FLAIR MR image.
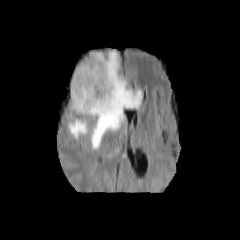
T1-weighted magnetic resonance.
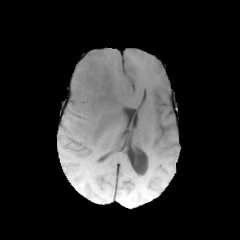
Post-contrast T1-weighted MR.
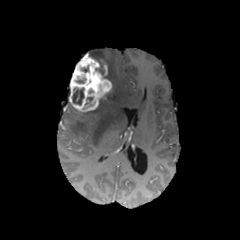
T2-weighted magnetic resonance.
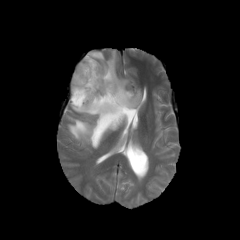
Head
3 non-enhancing tumor core regions are bounded by bbox=[101, 86, 113, 98]; bbox=[88, 51, 107, 75]; bbox=[72, 88, 83, 104]. The edema is bounded by bbox=[68, 50, 142, 148]. The enhancing tumor is at bbox=[69, 54, 112, 111].